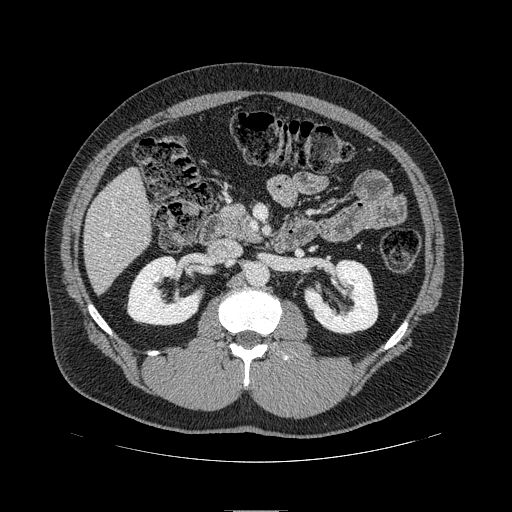 CT slice. 512x512 px. Abdomen. Findings:
* pancreas: left=224, top=205, right=251, bottom=239